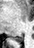

34x48; Hippocampus; MR image
<segmentation>
  <posterior_hippocampus>{"x1": 11, "y1": 35, "x2": 22, "y2": 42}</posterior_hippocampus>
</segmentation>